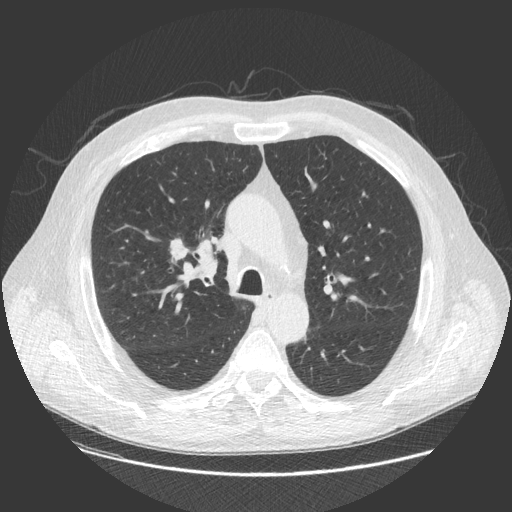 CT image; Thorax
Lung tumor at x1=167, y1=236, x2=196, y2=267.